CT image | Slice index 108 | Image width 415 mm | Abdomen
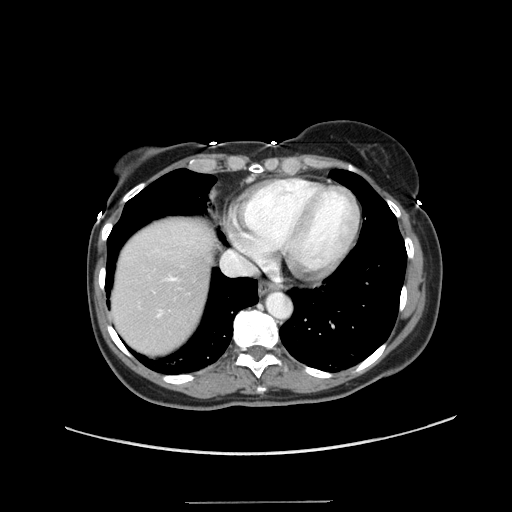 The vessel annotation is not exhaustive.
Annotated regions:
* hepatic vessel: box(168, 277, 175, 280); box(159, 310, 161, 314); box(221, 251, 255, 274)